CT scan slice; Liver
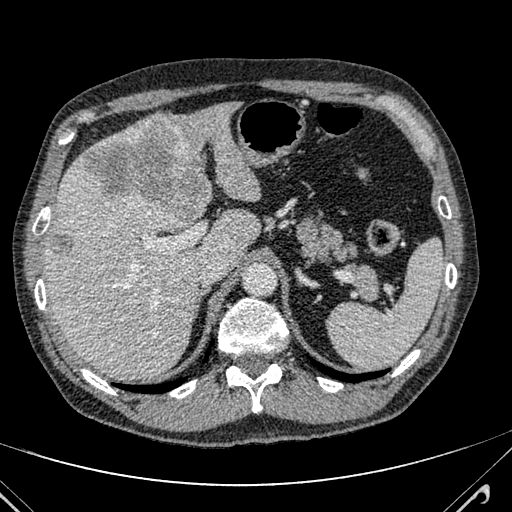 Liver: bounding box rect(95, 122, 145, 147); rect(47, 158, 257, 378); rect(155, 103, 259, 199).
Liver lesion: bounding box rect(50, 235, 72, 254); rect(81, 119, 212, 221).